CT. 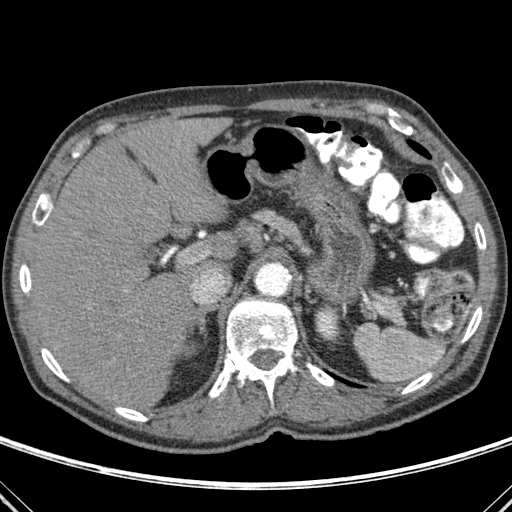
10 bone regions are bounded by 209,296,297,404; 462,306,481,342; 306,363,333,386; 444,163,462,193; 41,348,68,381; 474,223,486,249; 32,194,50,225; 115,407,147,421; 19,264,31,293; 402,372,432,393. 2 lung regions appear at 330,374,360,387; 408,140,430,158. 2 liver regions are bounded by 214,231,237,261; 31,116,232,410. The kidney lies within 318,319,334,334.